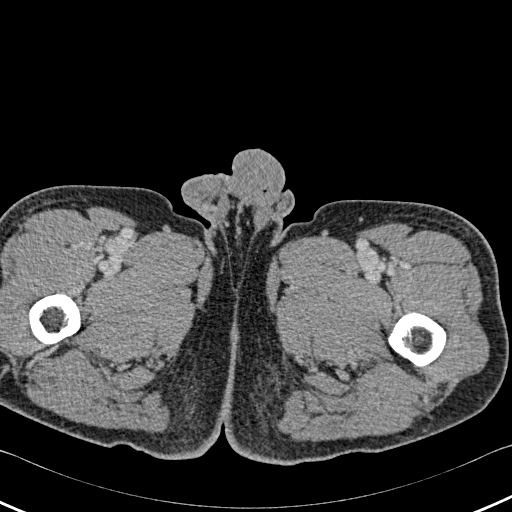

CT.

bone: [387, 313, 445, 365], [29, 294, 81, 343]